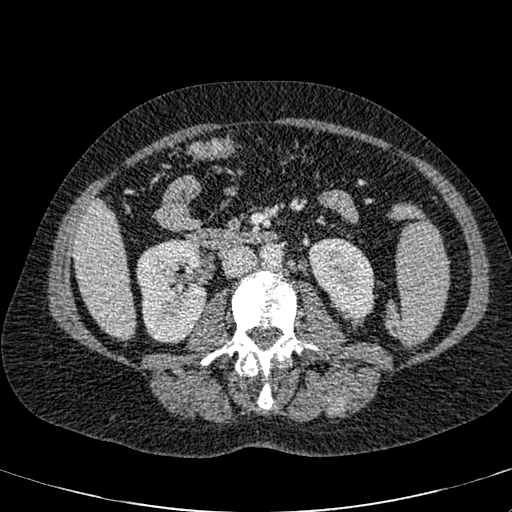
Abdomen; 512x512; CT slice

liver: (74, 201, 135, 336) | kidney: (137, 240, 205, 342), (309, 239, 373, 318)